512x512, Computed tomography, Slice 119/147
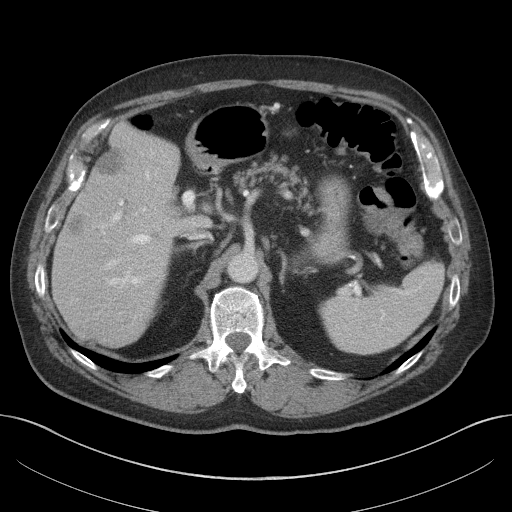 <segmentation>
  <kidney>left=161, top=288, right=172, bottom=300</kidney>
  <liver>left=51, top=125, right=180, bottom=346</liver>
  <liver_lesion>left=97, top=148, right=124, bottom=175; left=68, top=215, right=84, bottom=233</liver_lesion>
</segmentation>